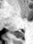 MR image | Hippocampus
The posterior hippocampus lies within bbox(14, 31, 23, 38).